Head
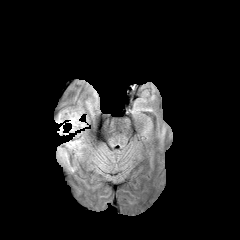
FLAIR magnetic resonance.
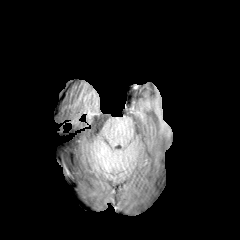
T1-weighted MRI.
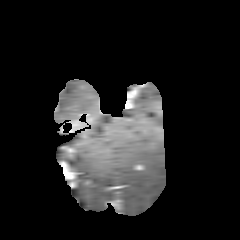
Post-contrast T1-weighted MR.
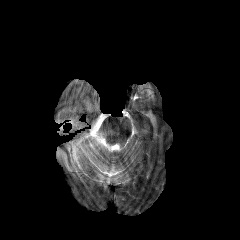
T2-weighted MR of the same slice.
2 enhancing tumor regions appear at (66,135,85,152), (68,120,80,126). 2 edema regions are located at (57,135,84,171), (56,108,81,123).